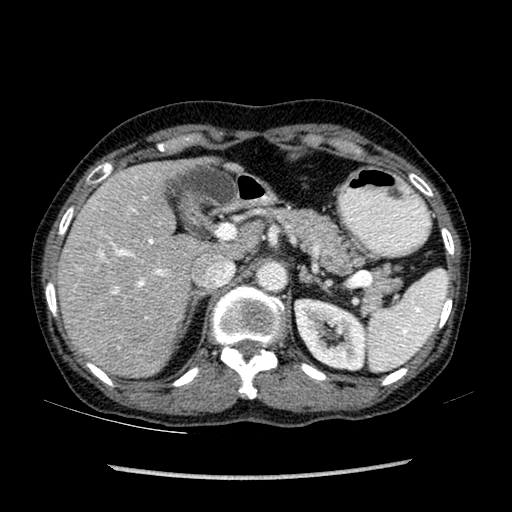 CT slice; Image size 512x512

2 liver regions are located at region(59, 166, 196, 375); region(223, 228, 259, 256). The kidney is bounded by region(295, 300, 364, 369).